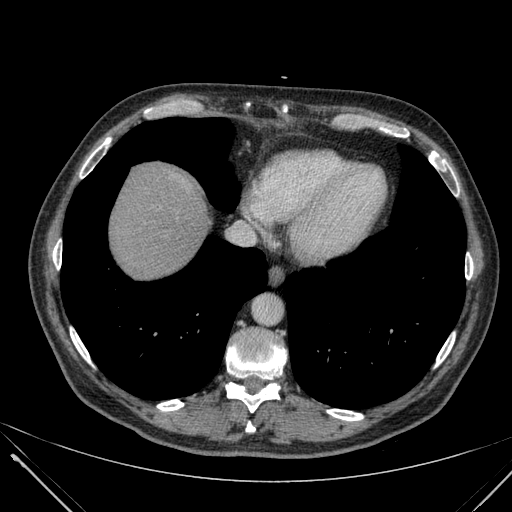
Abdomen | CT slice
• liver: 109 163 211 279